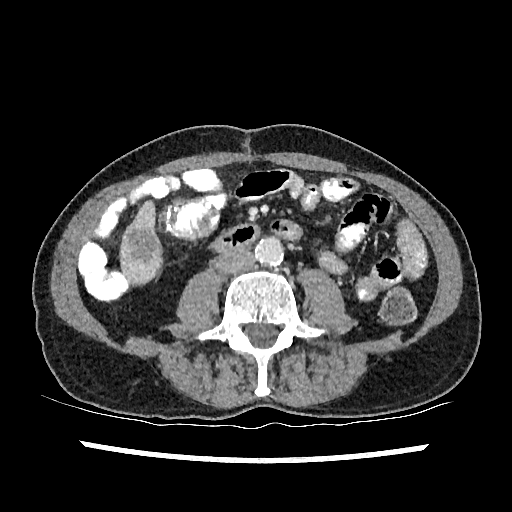 CT scan slice.
Findings:
• liver lesion: 127 229 158 261
• liver: 121 201 161 282